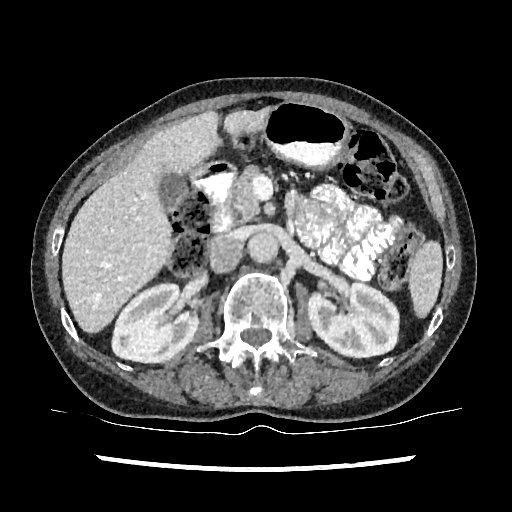
Computed tomography, 512x512
2 kidney regions are bounded by x1=110, y1=285, x2=197, y2=362; x1=309, y1=284, x2=398, y2=356. 2 liver regions are located at x1=63, y1=111, x2=217, y2=331; x1=224, y1=110, x2=268, y2=134.